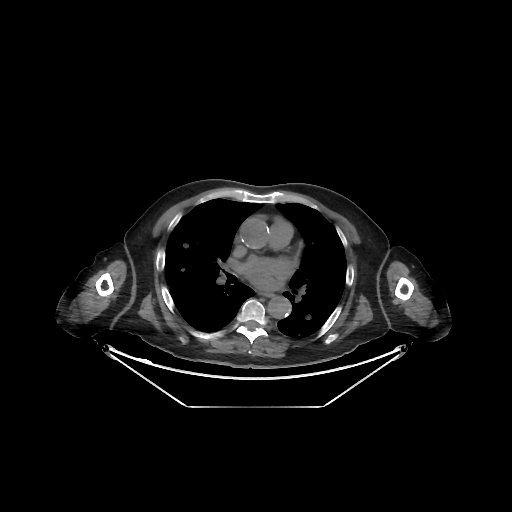 CT scan slice; Chest; 512x512 px

10 bone regions appear at (left=326, top=335, right=336, bottom=342), (left=192, top=332, right=220, bottom=338), (left=95, top=273, right=113, bottom=296), (left=235, top=300, right=267, bottom=343), (left=395, top=277, right=413, bottom=300), (left=156, top=251, right=164, bottom=267), (left=162, top=287, right=173, bottom=311), (left=243, top=192, right=279, bottom=202), (left=346, top=270, right=353, bottom=284), (left=319, top=308, right=340, bottom=335). 2 lung regions are bounded by (left=275, top=203, right=346, bottom=338), (left=164, top=198, right=263, bottom=332).